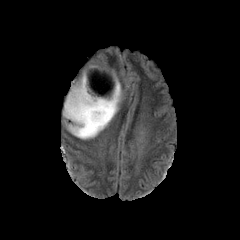
FLAIR MR image.
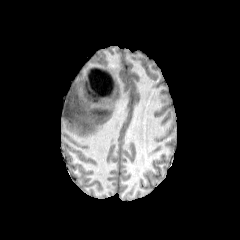
T1-weighted MR image.
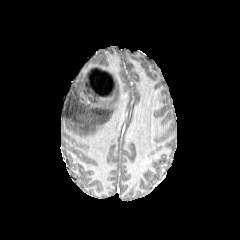
Post-contrast T1-weighted MR.
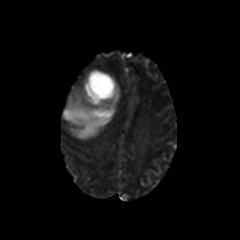
Same slice, T2-weighted MR image.
240x240 px | Brain
- non-enhancing tumor core: (94, 110, 108, 117)
- edema: (62, 73, 121, 139)